Head | Slice 51 of 155 | 240x240
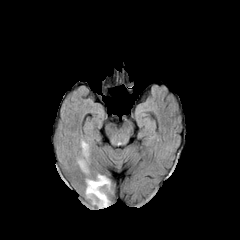
FLAIR magnetic resonance.
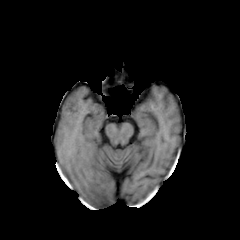
T1-weighted MR.
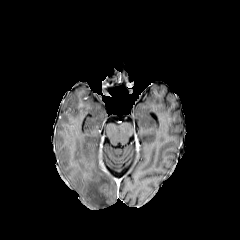
Same slice, post-contrast T1-weighted magnetic resonance.
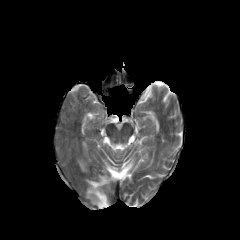
T2-weighted MR of the same slice.
Edema at (85,174,111,208), (78,160,85,171).